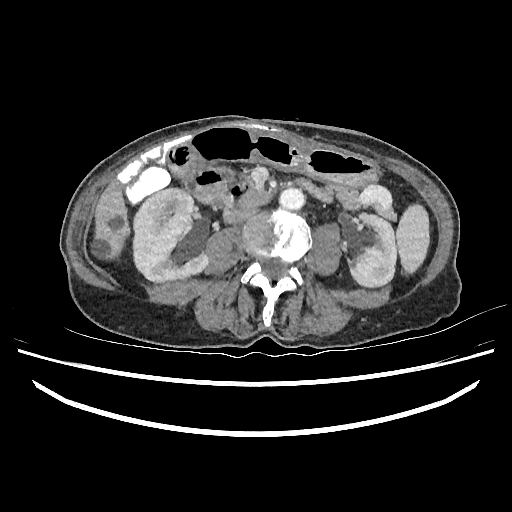

Abdomen, CT image

{"kidney": ["region(133, 189, 208, 281)", "region(350, 213, 396, 286)"], "hepatic_lesion": ["region(112, 216, 121, 228)", "region(92, 240, 108, 258)"], "liver": ["region(95, 181, 129, 259)"]}